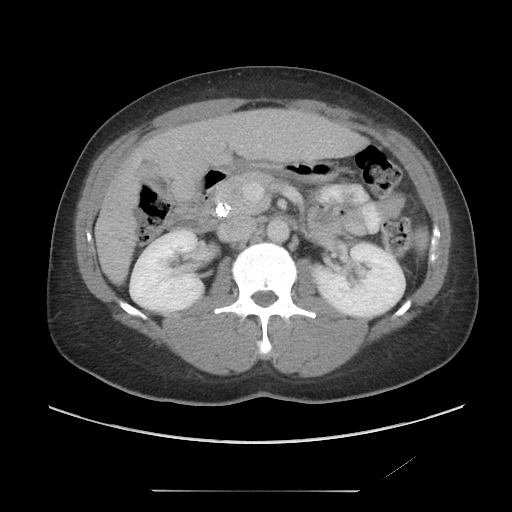 CT image; Liver
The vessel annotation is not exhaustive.
hepatic_vessel:
  - <bbox>176, 145, 181, 149</bbox>
  - <bbox>259, 145, 261, 146</bbox>